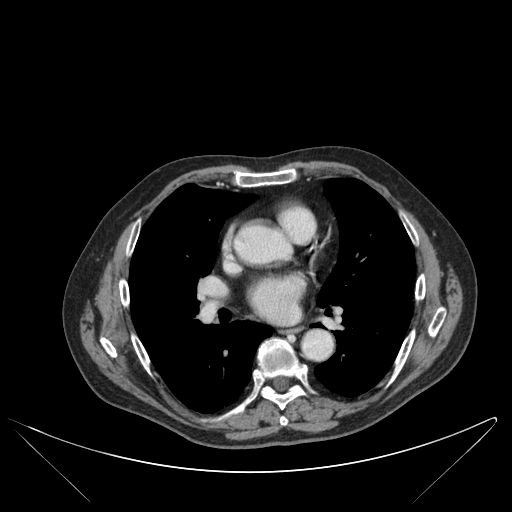
Image size 512x512 | CT slice
bone: x1=100, y1=338, x2=116, y2=357; x1=428, y1=308, x2=445, y2=336; x1=280, y1=416, x2=287, y2=424; x1=235, y1=169, x2=294, y2=186; x1=415, y1=274, x2=425, y2=299; x1=131, y1=336, x2=149, y2=372; x1=406, y1=219, x2=417, y2=241; x1=390, y1=331, x2=414, y2=382; x1=223, y1=339, x2=307, y2=416; x1=119, y1=280, x2=129, y2=305; x1=127, y1=229, x2=137, y2=254 | lung: x1=314, y1=178, x2=415, y2=396; x1=129, y1=184, x2=272, y2=413